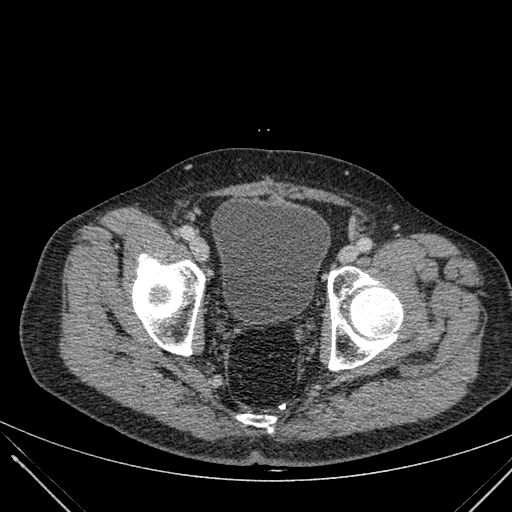
Pelvis, CT
urinary bladder: (x1=211, y1=201, x2=330, y2=321)